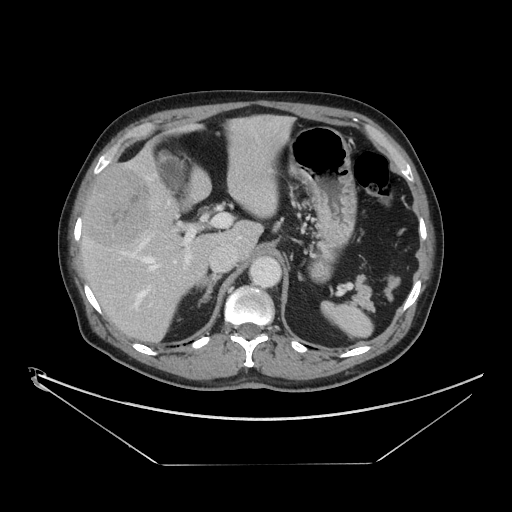
512x512 px, CT

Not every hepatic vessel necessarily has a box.
liver tumor: [84,165,153,249] | hepatic vessel: [121,252,126,253], [132,303,137,306], [154,174,155,175], [168,201,169,202], [174,260,175,262], [143,257,157,269], [128,237,148,257], [137,286,150,300], [185,254,191,265]